CT image, Abdomen, Slice 371 of 986

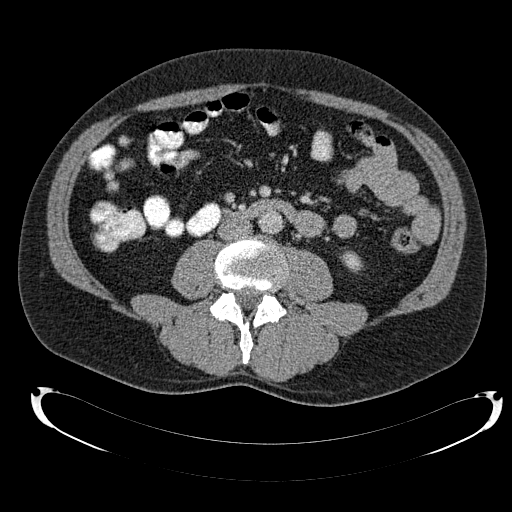
The kidney is bounded by left=344, top=254, right=360, bottom=269.